Liver | Image size 512x512 | Computed tomography | Slice 396 of 605
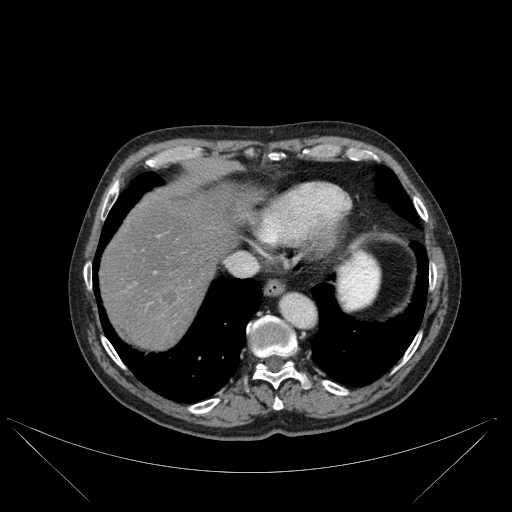 <segmentation>
  <liver>region(99, 184, 257, 351)</liver>
  <bone>region(268, 154, 283, 160); region(84, 268, 91, 287); region(414, 197, 427, 219); region(253, 362, 305, 387); region(189, 399, 218, 413); region(242, 375, 249, 392); region(273, 398, 282, 409); region(247, 315, 296, 357); region(102, 337, 123, 366); region(429, 266, 436, 286); region(403, 334, 421, 363); region(105, 181, 118, 202); region(323, 381, 347, 394)</bone>
  <hepatic_lesion>region(160, 289, 177, 304)</hepatic_lesion>
  <lung>region(93, 172, 261, 402); region(311, 243, 428, 385); region(375, 166, 418, 225)</lung>
</segmentation>